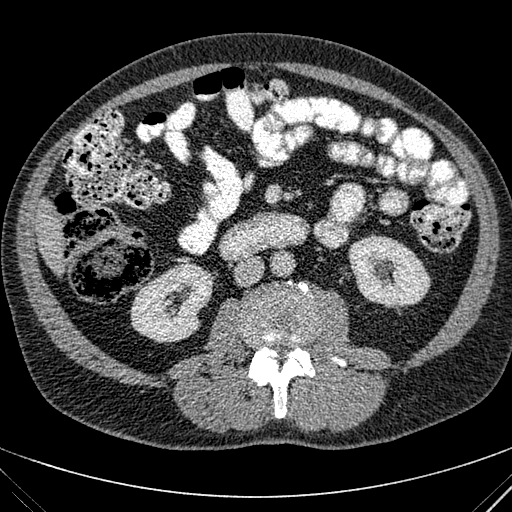
CT image | Image size 512x512 | Abdomen
2 kidney regions are bounded by rect(131, 263, 212, 341); rect(349, 236, 429, 306). The liver is bounded by rect(36, 198, 62, 272).